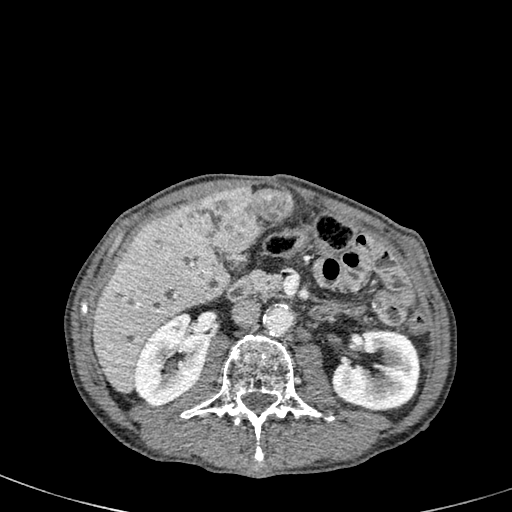 512x512 px; CT slice
2 kidney regions are located at [134, 313, 212, 405], [333, 331, 418, 409]. The liver is at [93, 203, 229, 393]. 2 liver lesion regions are bounded by [190, 187, 291, 252], [108, 288, 122, 300].